Slice 86/155, 240x240, Brain
FLAIR MR image.
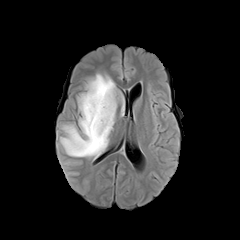
T1-weighted MRI.
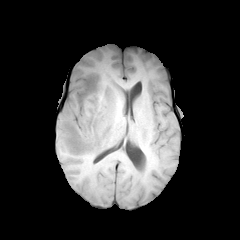
Post-contrast T1-weighted magnetic resonance.
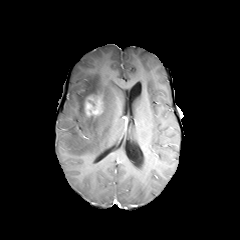
T2-weighted MR image.
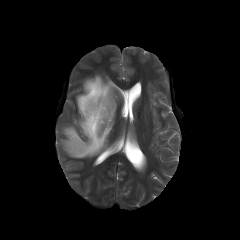
Non-enhancing tumor core — rect(85, 95, 104, 115).
Edema — rect(59, 74, 119, 159); rect(121, 95, 124, 116).